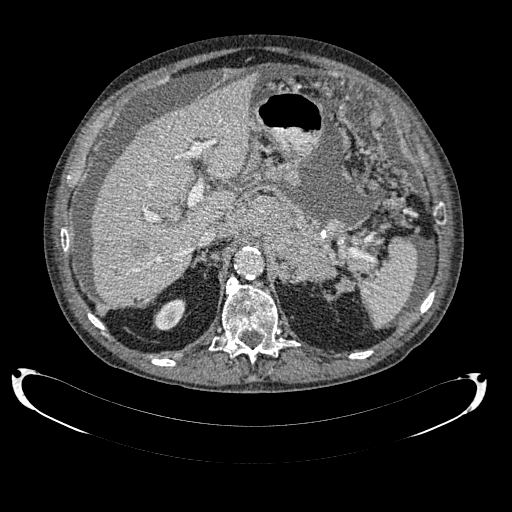 Computed tomography
Annotated regions:
- liver: l=90, t=73, r=257, b=308
- focal liver lesion: l=131, t=238, r=145, b=255; l=140, t=125, r=154, b=140
- kidney: l=155, t=300, r=184, b=329